FLAIR MR image.
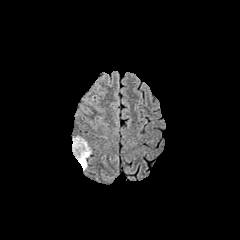
T1-weighted MR image.
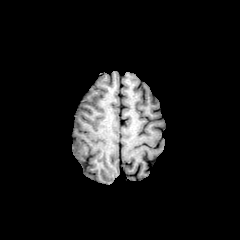
Post-contrast T1-weighted MRI.
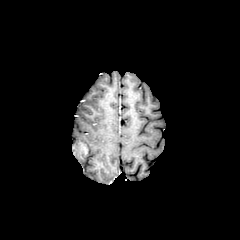
T2-weighted magnetic resonance.
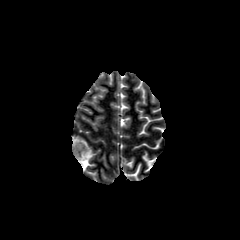
edema: (73,135,93,169)